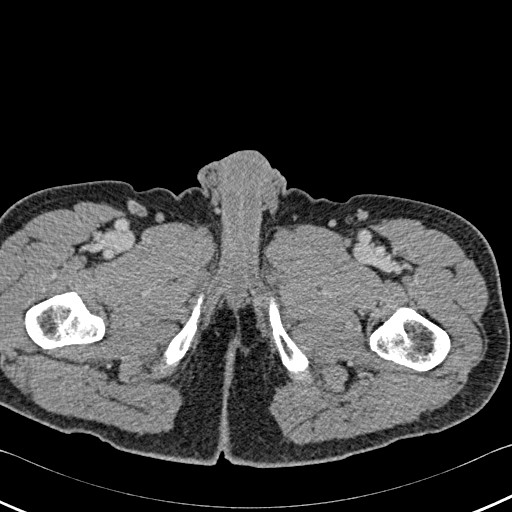
CT scan slice, Image size 512x512
4 bone regions are located at bbox(370, 308, 449, 370); bbox(26, 292, 104, 348); bbox(165, 294, 202, 365); bbox(269, 297, 308, 375).